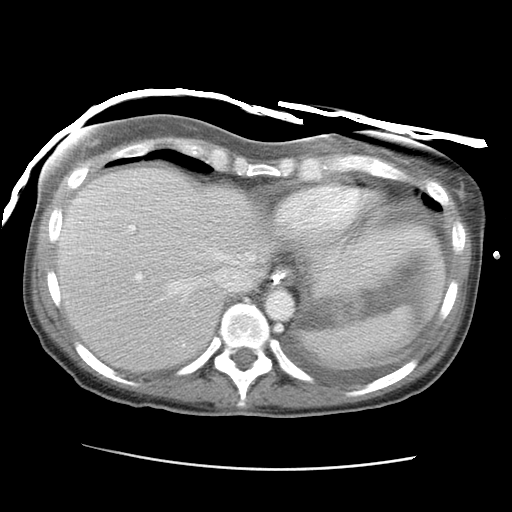
Liver, CT scan slice
4 liver regions are located at 306:215:432:286, 283:213:303:222, 296:220:321:227, 55:167:276:370.